Slice 244 of 333 | CT

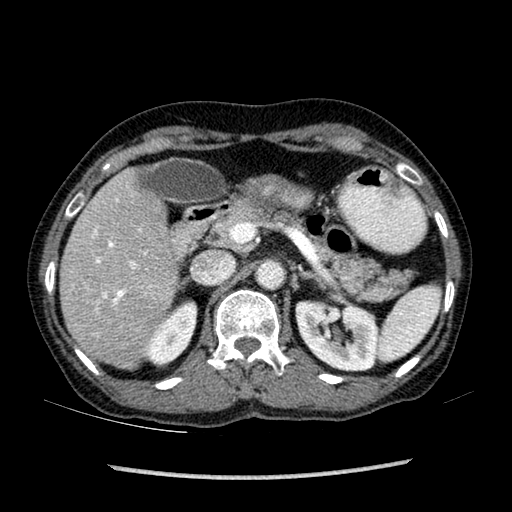
kidney:
  - bbox(144, 303, 195, 363)
  - bbox(296, 303, 376, 369)
liver:
  - bbox(61, 173, 176, 367)